Field of view 240 mm wide, 1.00 mm slice spacing | Brain | Slice index 41
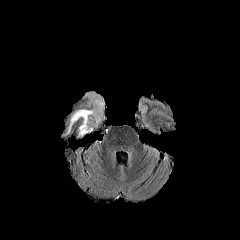
FLAIR magnetic resonance.
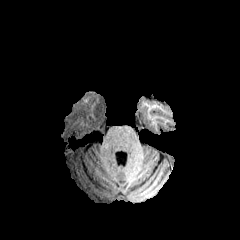
T1-weighted MRI.
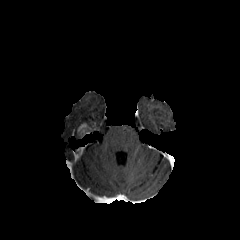
Same slice, post-contrast T1-weighted MR.
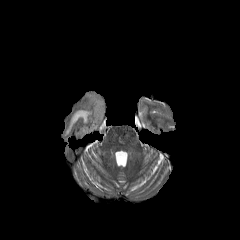
Same slice, T2-weighted MR.
The edema is at [x1=62, y1=92, x2=101, y2=136]. The enhancing tumor is located at [x1=77, y1=122, x2=93, y2=138].